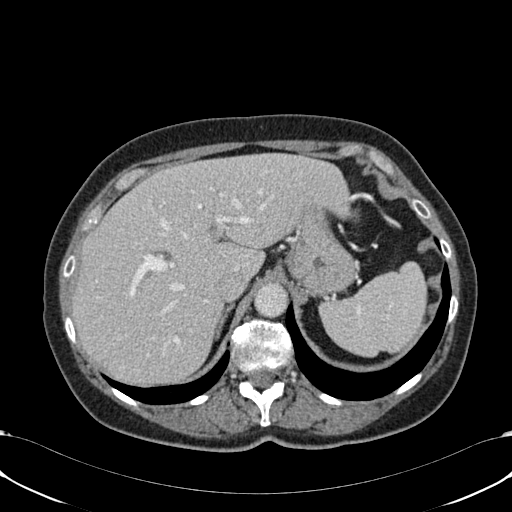

Computed tomography | 512x512
Liver: bounding box 72 155 350 383.